FLAIR MRI.
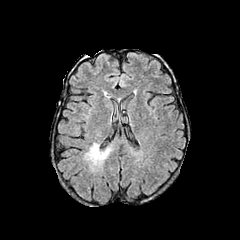
T1-weighted MRI.
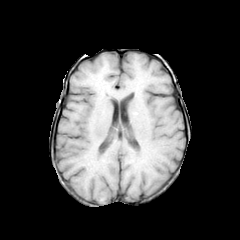
Post-contrast T1-weighted MR.
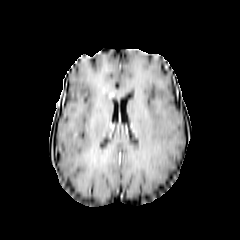
T2-weighted MR image.
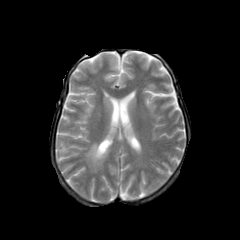
Brain.
Edema at box(84, 142, 113, 171).
Non-enhancing tumor core at box(91, 147, 109, 165).